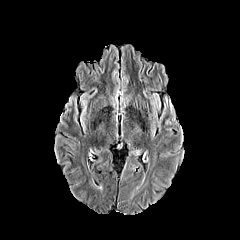
FLAIR magnetic resonance.
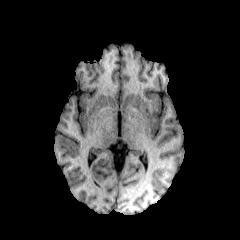
T1-weighted MRI.
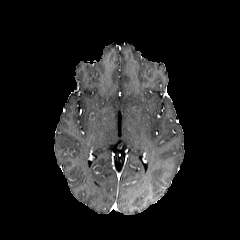
Same slice, post-contrast T1-weighted MR image.
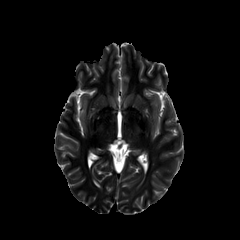
Same slice, T2-weighted MR image.
Head
2 edema regions are located at <bbox>150, 94, 161, 137</bbox>, <bbox>160, 97, 176, 122</bbox>.